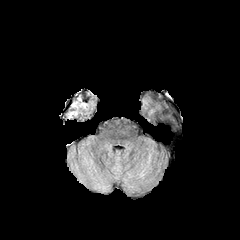
FLAIR MRI.
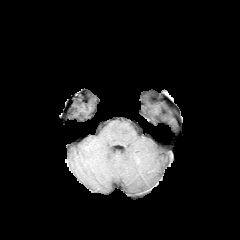
T1-weighted MRI of the same slice.
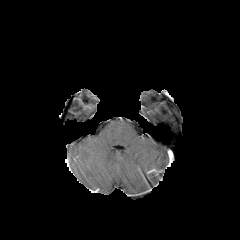
Post-contrast T1-weighted MRI.
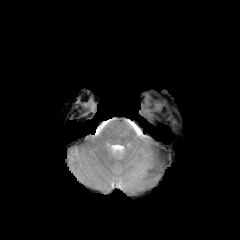
T2-weighted MR of the same slice.
240x240
edema: box=[124, 162, 145, 187]